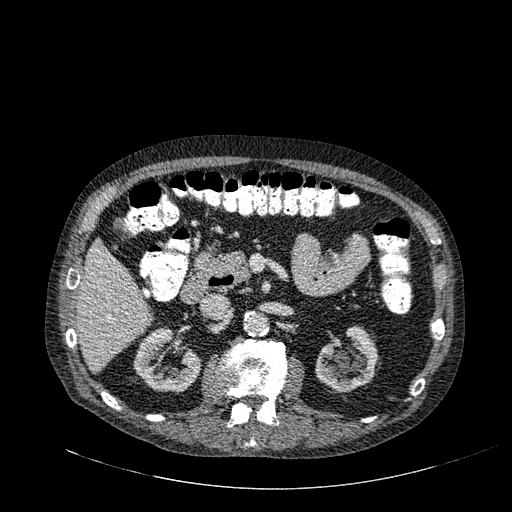

Computed tomography, 512x512 px
The liver lies within 79,239,150,372. 2 kidney regions are located at 315,325,378,392; 133,326,201,392.